FLAIR magnetic resonance.
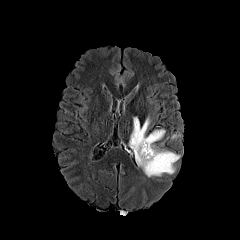
T1-weighted MRI.
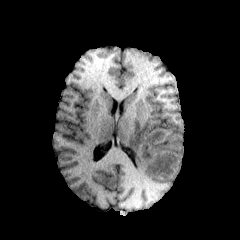
Post-contrast T1-weighted MRI.
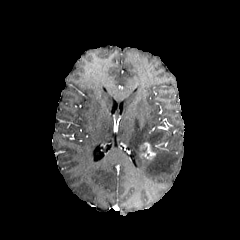
T2-weighted MR image.
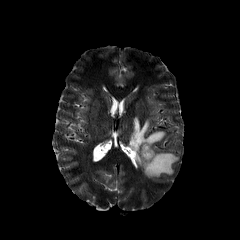
Brain; 240x240 px
The edema is bounded by 128, 117, 178, 176. The enhancing tumor is located at 139, 142, 156, 161.